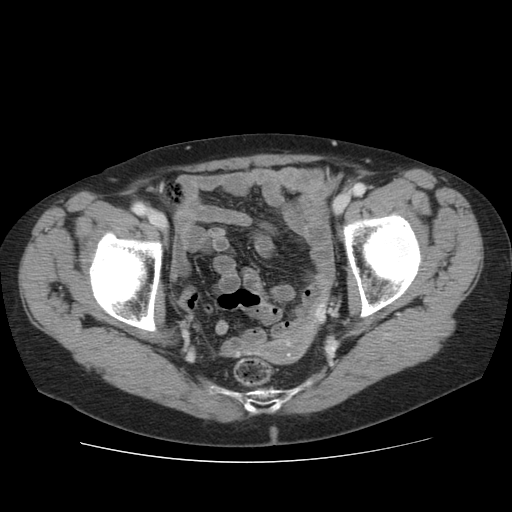 512x512. CT scan slice.
<segmentation>
  <bone>left=340, top=204, right=424, bottom=317; left=208, top=382, right=312, bottom=412; left=85, top=228, right=162, bottom=334</bone>
</segmentation>